CT slice | Image width 418 mm
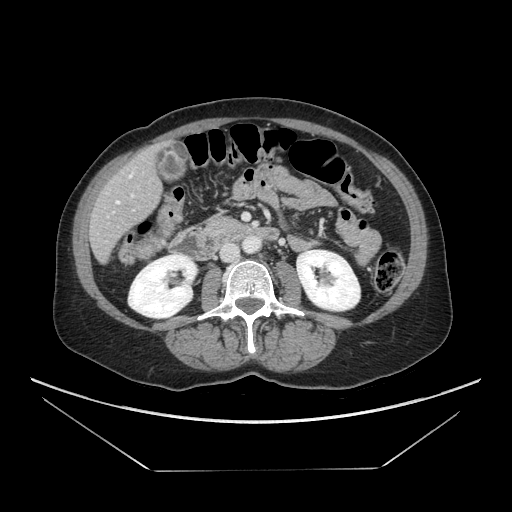

The pancreas is bounded by {"x1": 205, "y1": 216, "x2": 246, "y2": 240}.